Computed tomography; Slice 90/247; Field of view 500x500 mm; Abdomen
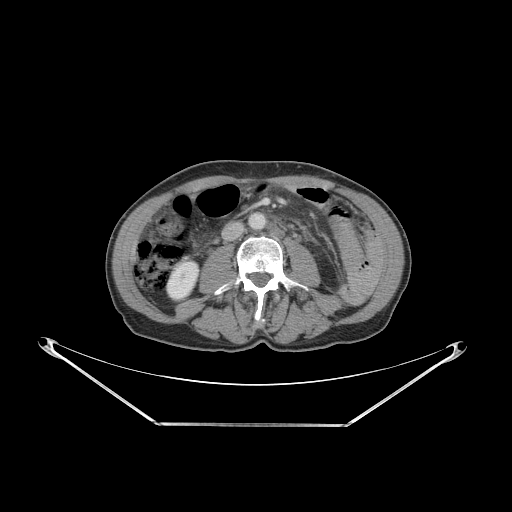
Annotated regions:
• kidney: bbox=[167, 262, 198, 298]
• bone: bbox=[234, 237, 306, 325]